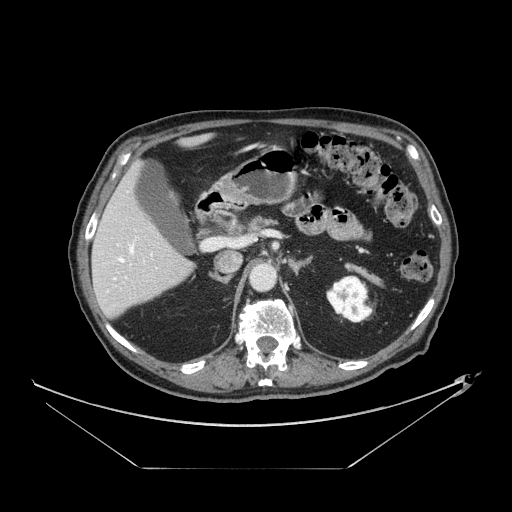

512x512, Computed tomography
Segmented structures:
• pancreas: l=230, t=218, r=269, b=233